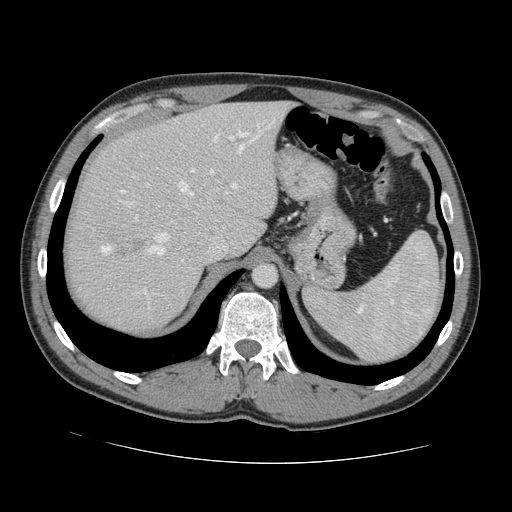

CT image | Abdomen
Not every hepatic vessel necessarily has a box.
Annotated regions:
* liver tumor: box=[122, 243, 142, 252]
* hepatic vessel (largest 15 of 22): box=[118, 190, 124, 193]; box=[213, 135, 217, 141]; box=[266, 118, 276, 128]; box=[148, 233, 168, 255]; box=[145, 183, 148, 186]; box=[231, 183, 236, 187]; box=[168, 220, 173, 223]; box=[142, 288, 149, 308]; box=[237, 144, 244, 154]; box=[124, 202, 132, 205]; box=[249, 123, 261, 142]; box=[237, 129, 247, 136]; box=[230, 136, 233, 139]; box=[134, 216, 136, 220]; box=[179, 181, 192, 195]